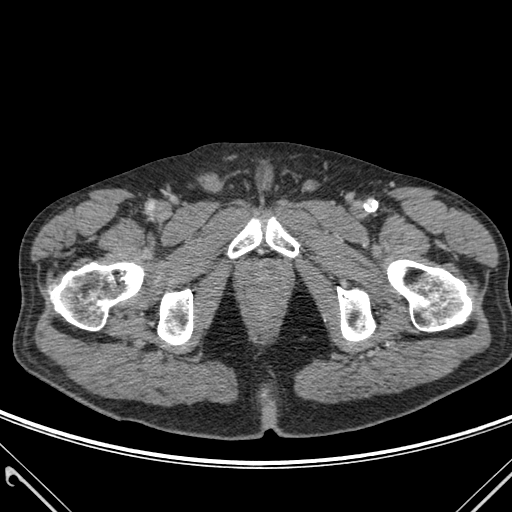 Image size 512x512, CT

{
  "bone": [
    "[x1=337, y1=287, x2=375, y2=341]",
    "[x1=266, y1=217, x2=298, y2=256]",
    "[x1=50, y1=262, x2=143, y2=330]",
    "[x1=387, y1=260, x2=471, y2=330]",
    "[x1=158, y1=289, x2=192, y2=344]",
    "[x1=228, y1=219, x2=261, y2=257]"
  ]
}